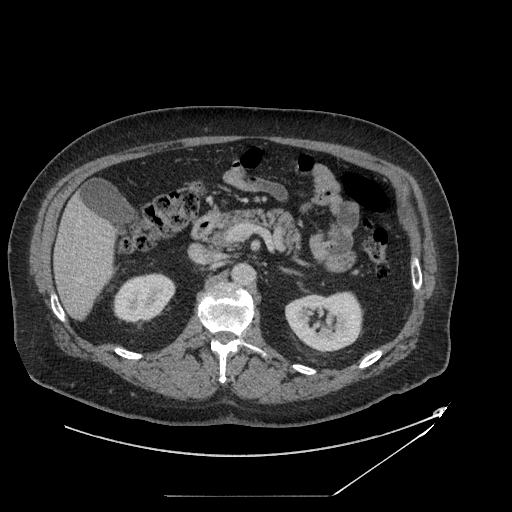

CT scan slice
pancreas: box(208, 209, 301, 257)